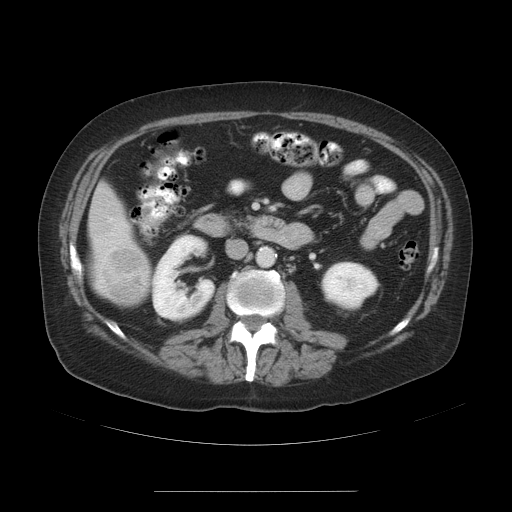
Abdomen; CT
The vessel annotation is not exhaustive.
{"liver_tumor": ["(95, 245, 149, 305)"], "hepatic_vessel": ["(107, 217, 115, 222)", "(118, 234, 126, 243)"]}